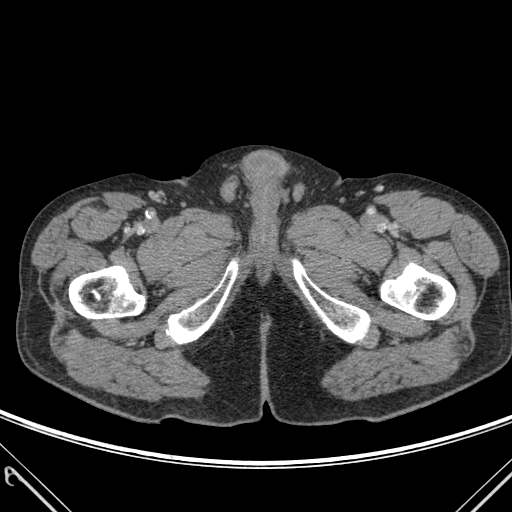
CT scan slice.
* bone: x1=166, y1=261, x2=237, y2=343; x1=69, y1=266, x2=144, y2=318; x1=293, y1=260, x2=369, y2=342; x1=381, y1=263, x2=455, y2=319